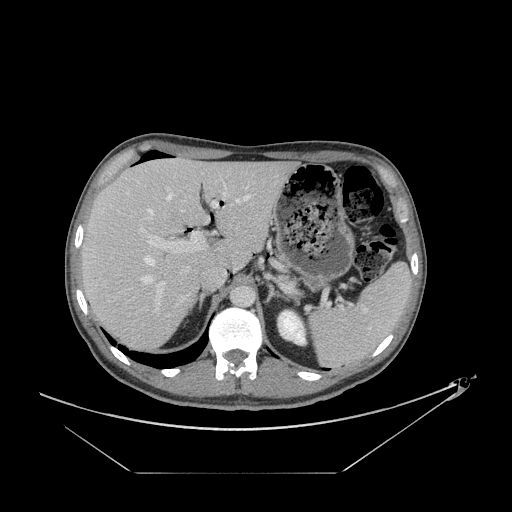 Computed tomography, 512x512
<segmentation>
  <pancreas>region(283, 273, 297, 284)</pancreas>
</segmentation>